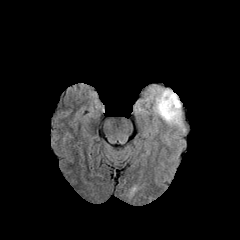
FLAIR MRI.
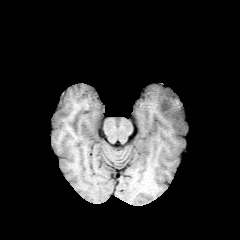
Same slice, T1-weighted MR.
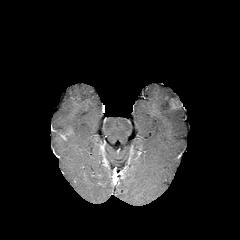
Post-contrast T1-weighted MR image.
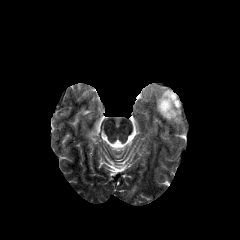
T2-weighted MR image of the same slice.
240x240.
The edema is at 135, 85, 186, 140.